240x240. Field of view 240 mm wide, 1.00 mm slice spacing. Slice 66 of 155.
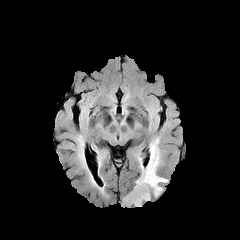
FLAIR MRI.
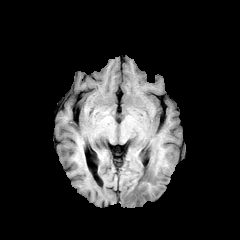
T1-weighted magnetic resonance.
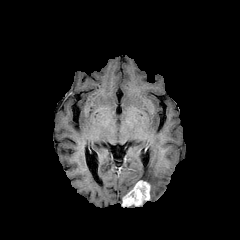
Post-contrast T1-weighted MRI of the same slice.
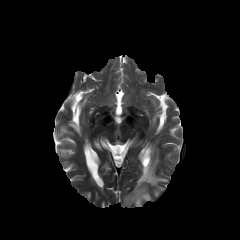
T2-weighted magnetic resonance.
enhancing tumor: bbox(122, 180, 150, 206) | edema: bbox(138, 137, 168, 196)